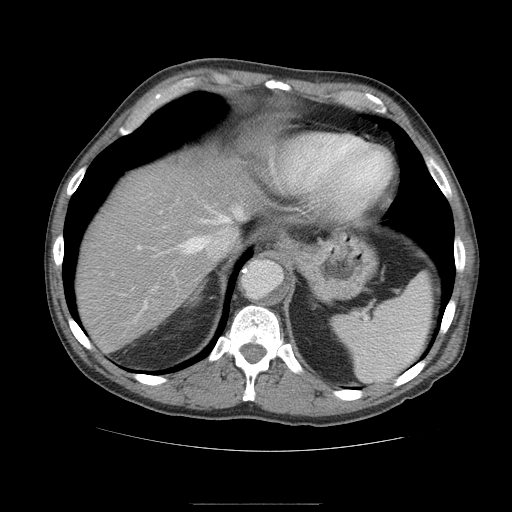
CT slice, Abdomen
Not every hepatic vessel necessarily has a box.
hepatic_vessel:
  - rect(138, 246, 139, 248)
  - rect(234, 207, 241, 217)
  - rect(208, 208, 211, 210)
  - rect(200, 215, 229, 224)
  - rect(180, 228, 235, 255)
  - rect(142, 301, 146, 310)